Lower abdomen, Image size 512x512, Computed tomography 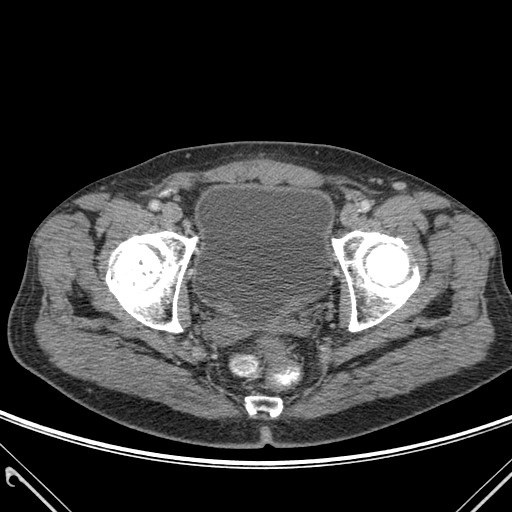

{
  "urinary_bladder": [
    "rect(195, 188, 331, 317)"
  ],
  "bone": [
    "rect(106, 231, 197, 332)",
    "rect(332, 231, 419, 331)",
    "rect(245, 396, 282, 416)"
  ]
}